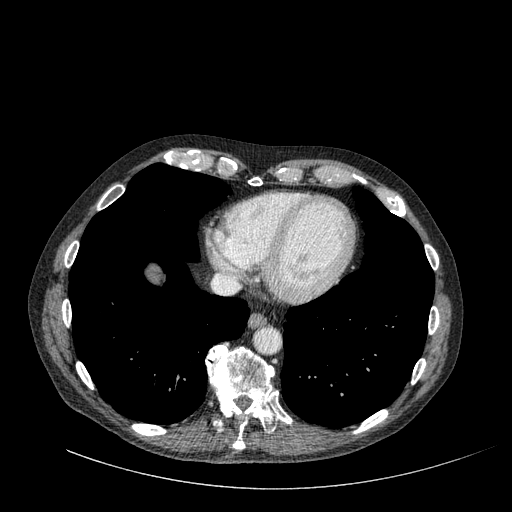

Liver; CT scan slice
The liver lies within [150, 272, 159, 281].